FLAIR magnetic resonance.
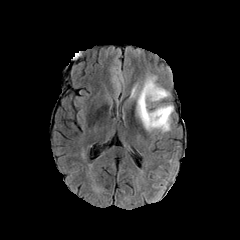
T1-weighted MR.
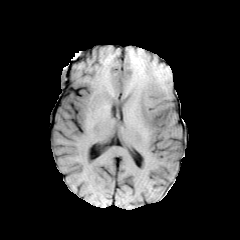
Post-contrast T1-weighted MR.
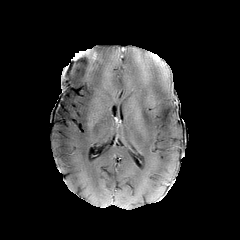
T2-weighted MR image.
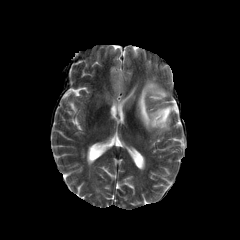
Head
<segmentation>
  <edema>130,76,173,131</edema>
</segmentation>